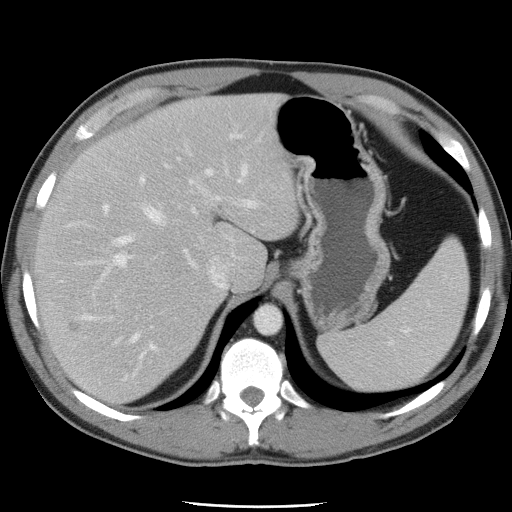

CT scan slice; Abdomen; 512x512 px

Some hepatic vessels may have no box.
<segmentation partial="true">
  <hepatic_vessel shown="15" total="22">bbox=[184, 250, 187, 256]; bbox=[112, 234, 133, 246]; bbox=[142, 204, 164, 224]; bbox=[208, 257, 231, 288]; bbox=[103, 204, 108, 213]; bbox=[149, 345, 153, 349]; bbox=[101, 253, 131, 279]; bbox=[205, 170, 210, 174]; bbox=[238, 199, 256, 208]; bbox=[80, 314, 98, 320]; bbox=[188, 257, 194, 265]; bbox=[212, 196, 220, 200]; bbox=[242, 165, 244, 173]; bbox=[129, 332, 139, 341]; bbox=[189, 179, 204, 192]</hepatic_vessel>
</segmentation>